CT. Slice index 96. 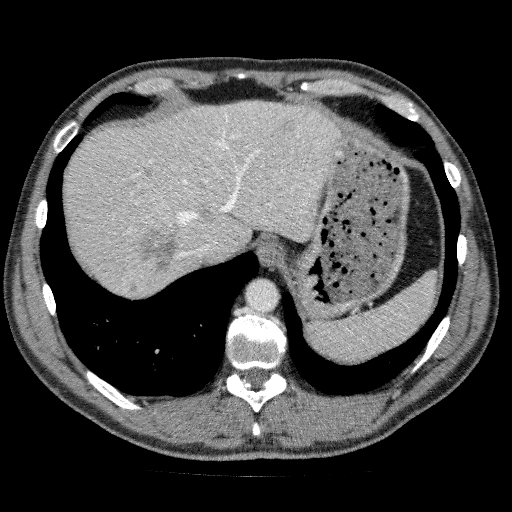
The liver is located at [65,101,337,298]. 3 liver lesion regions are bounded by [142,166,152,177], [281,120,294,131], [136,227,180,275].